FLAIR MRI.
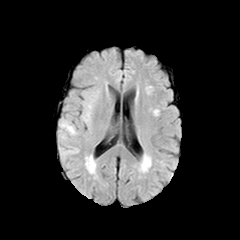
T1-weighted MR.
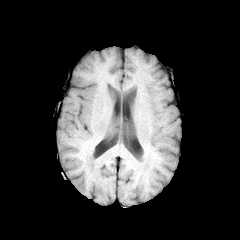
Post-contrast T1-weighted magnetic resonance.
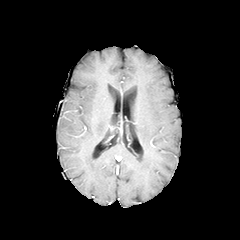
T2-weighted MRI.
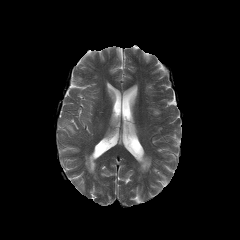
240x240 px
edema:
  - [83, 101, 93, 122]
  - [59, 147, 79, 155]
  - [59, 120, 77, 135]